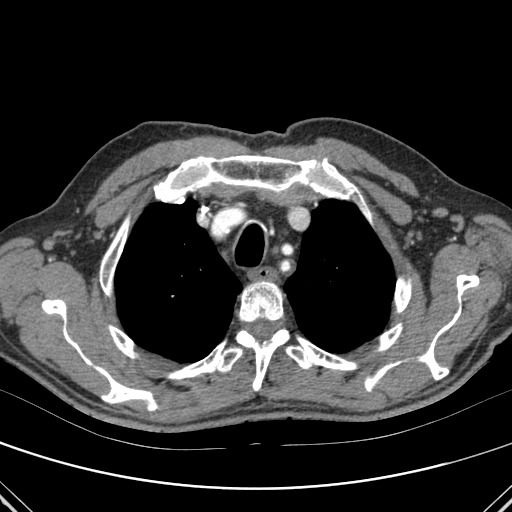

CT image, Thorax

2 lung regions are bounded by bbox(115, 198, 242, 362); bbox(284, 199, 395, 352). 14 bone regions appear at bbox(394, 277, 411, 312); bbox(286, 337, 356, 370); bbox(378, 323, 402, 350); bbox(100, 216, 129, 296); bbox(239, 282, 282, 321); bbox(236, 329, 289, 390); bbox(96, 366, 157, 410); bbox(108, 325, 137, 357); bbox(365, 361, 398, 391); bbox(154, 155, 357, 203); bbox(167, 342, 242, 379); bbox(419, 307, 461, 379); bbox(456, 274, 479, 302); bbox(42, 299, 91, 364).